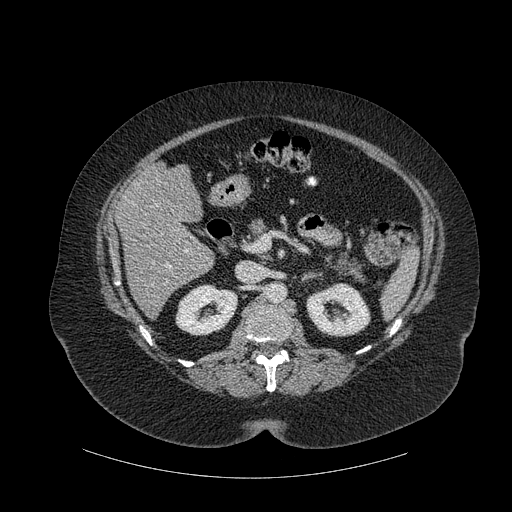
Abdomen; CT scan slice
liver: {"x1": 116, "y1": 161, "x2": 215, "y2": 312} | kidney: {"x1": 307, "y1": 284, "x2": 369, "y2": 335}, {"x1": 176, "y1": 285, "x2": 236, "y2": 334} | bone: {"x1": 256, "y1": 350, "x2": 288, "y2": 391}, {"x1": 179, "y1": 360, "x2": 193, "y2": 366}, {"x1": 246, "y1": 299, "x2": 289, "y2": 341}, {"x1": 390, "y1": 319, "x2": 401, "y2": 335}, {"x1": 140, "y1": 326, "x2": 151, "y2": 344}